240x240
FLAIR magnetic resonance.
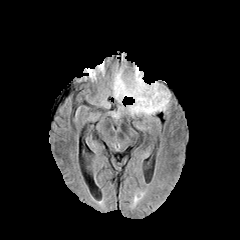
T1-weighted MRI.
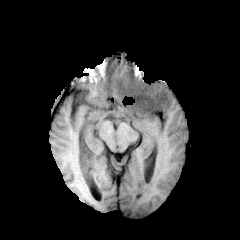
Post-contrast T1-weighted MR image.
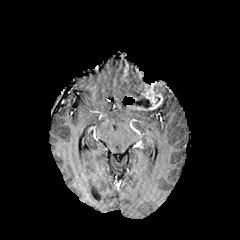
T2-weighted MR.
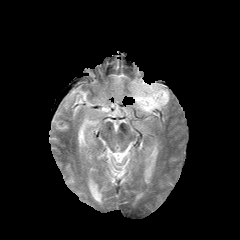
Annotated regions:
- edema: l=112, t=71, r=142, b=98; l=134, t=85, r=170, b=115
- non-enhancing tumor core: l=135, t=98, r=150, b=108
- enhancing tumor: l=130, t=82, r=165, b=111